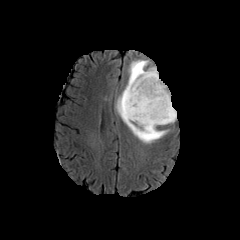
FLAIR magnetic resonance.
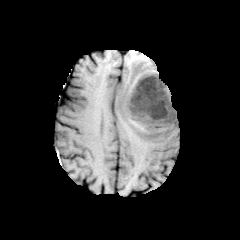
Same slice, T1-weighted MR image.
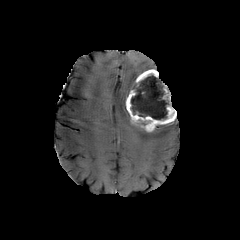
Post-contrast T1-weighted magnetic resonance of the same slice.
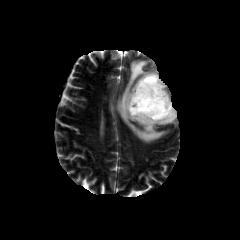
Same slice, T2-weighted magnetic resonance.
Head
enhancing tumor: 125, 69, 176, 133 | edema: 114, 59, 175, 144 | non-enhancing tumor core: 131, 74, 167, 119